Liver; CT
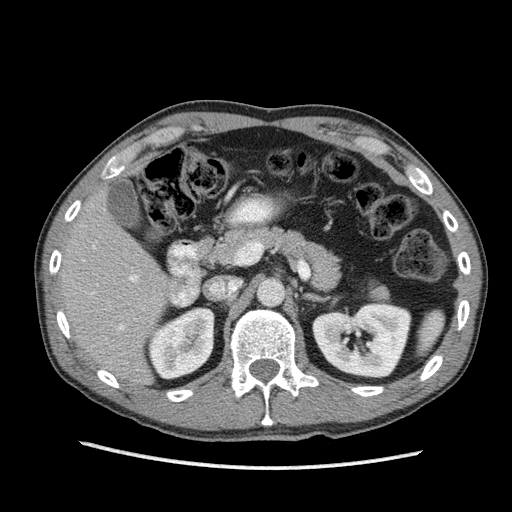 Segmented structures:
- kidney: region(150, 309, 213, 377); region(313, 304, 409, 376)
- liver: region(56, 183, 177, 388)